Brain; Field of view 240x240 mm
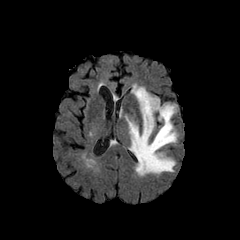
FLAIR MR image.
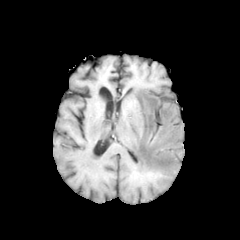
T1-weighted MRI of the same slice.
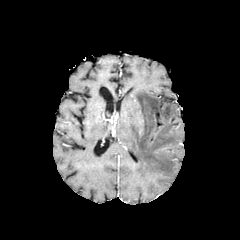
Post-contrast T1-weighted MR of the same slice.
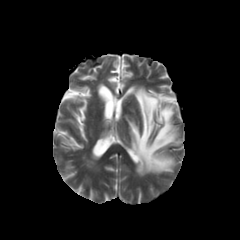
T2-weighted MR image.
Edema at 125 84 180 175.